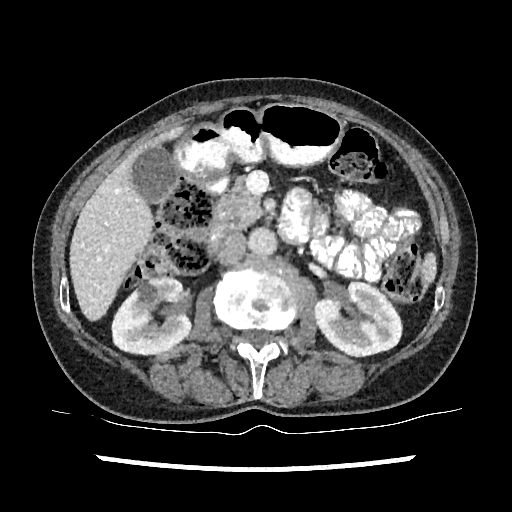
CT scan slice
2 kidney regions are located at [113,277,192,353], [315,282,403,355]. The liver is located at [71,127,182,320].